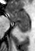

Medial temporal lobe. Magnetic resonance.
2 posterior hippocampus regions are bounded by left=16, top=21, right=29, bottom=32; left=13, top=21, right=16, bottom=21. The anterior hippocampus is bounded by left=8, top=11, right=29, bottom=20.